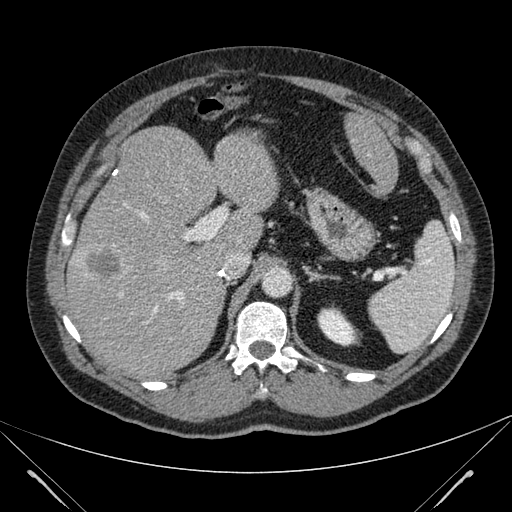 Computed tomography; Abdomen; 512x512

<segmentation>
  <kidney>box(319, 310, 354, 344)</kidney>
  <liver>box(345, 113, 397, 194); box(55, 126, 277, 381)</liver>
  <liver_lesion>box(84, 247, 122, 281)</liver_lesion>
</segmentation>